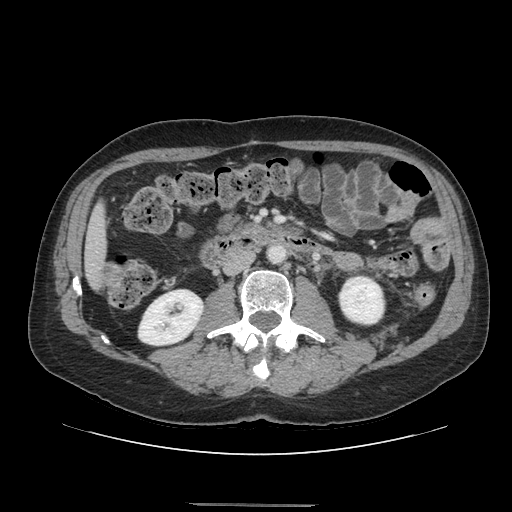
Abdomen, CT image, 512x512 px

Pancreas at (left=236, top=224, right=260, bottom=232).